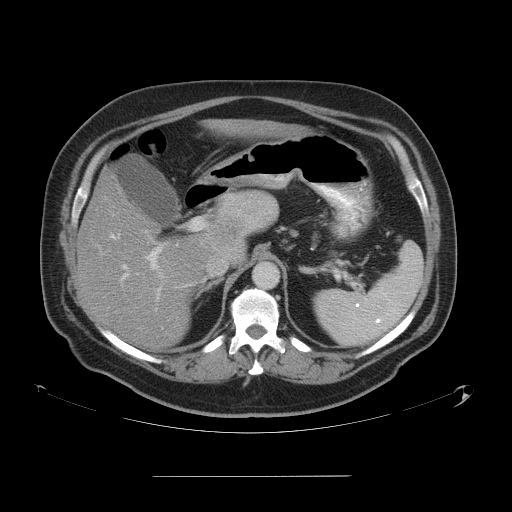

Liver, CT scan slice
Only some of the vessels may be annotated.
hepatic_vessel:
  - <box>110,234,119,239</box>
  - <box>156,288,160,301</box>
  - <box>151,265,153,268</box>
  - <box>147,256,150,258</box>
  - <box>197,226,205,228</box>
  - <box>121,265,128,282</box>
  - <box>160,276,163,277</box>
liver_tumor:
  - <box>217,225,242,239</box>